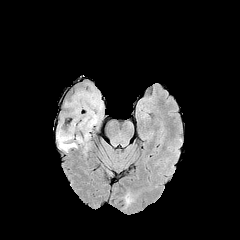
FLAIR MRI.
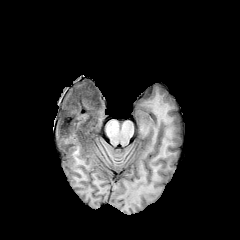
T1-weighted MR image.
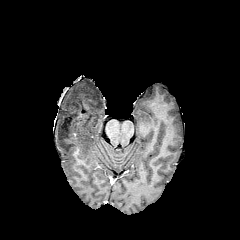
Post-contrast T1-weighted MR.
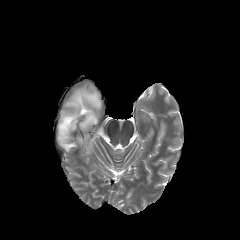
Same slice, T2-weighted magnetic resonance.
Image size 240x240.
{
  "edema": [
    {"x1": 74, "y1": 84, "x2": 95, "y2": 93},
    {"x1": 57, "y1": 90, "x2": 102, "y2": 155}
  ],
  "non-enhancing_tumor_core": [
    {"x1": 69, "y1": 88, "x2": 100, "y2": 111}
  ]
}